Slice index 14, CT slice

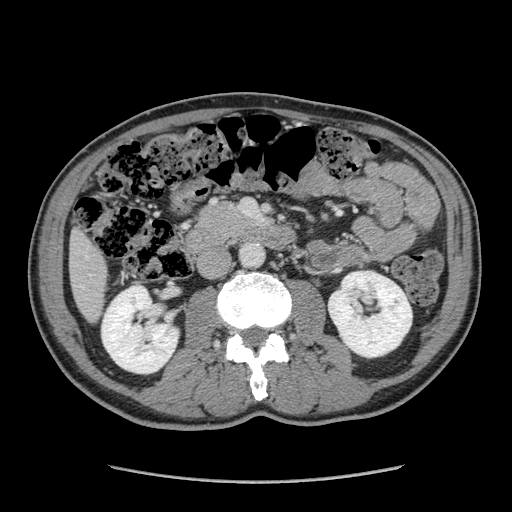
pancreas:
  - box(190, 201, 258, 245)